CT scan slice

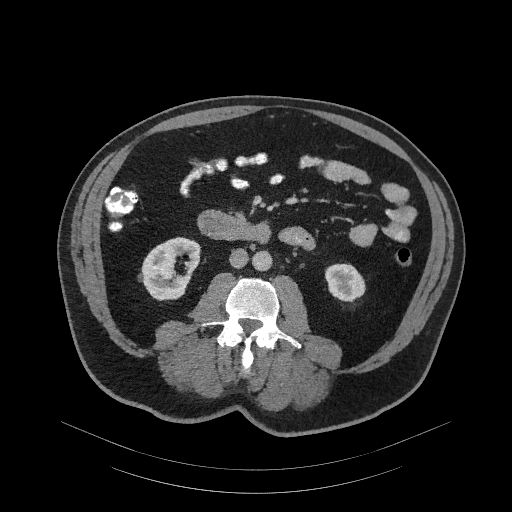
- pancreas: region(233, 210, 245, 219)